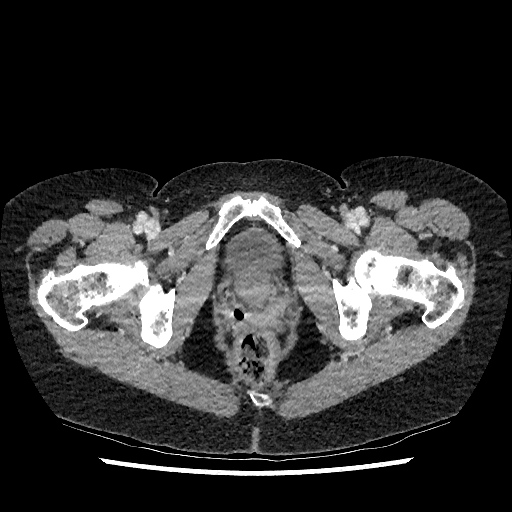
CT scan slice

<segmentation>
  <urinary_bladder>bbox(220, 219, 289, 289)</urinary_bladder>
</segmentation>